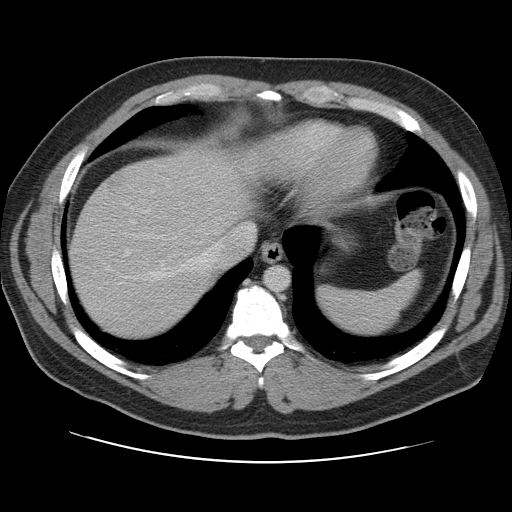
CT scan slice, Liver
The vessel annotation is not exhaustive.
liver tumor: left=110, top=176, right=117, bottom=185 | hepatic vessel: left=209, top=213, right=211, bottom=214; left=220, top=219, right=228, bottom=224; left=189, top=268, right=192, bottom=271; left=200, top=272, right=202, bottom=273; left=188, top=249, right=216, bottom=262; left=214, top=244, right=221, bottom=246; left=149, top=268, right=173, bottom=279; left=167, top=185, right=169, bottom=187; left=248, top=229, right=252, bottom=238; left=125, top=249, right=130, bottom=255; left=176, top=264, right=186, bottom=271; left=247, top=223, right=249, bottom=225; left=144, top=261, right=146, bottom=262